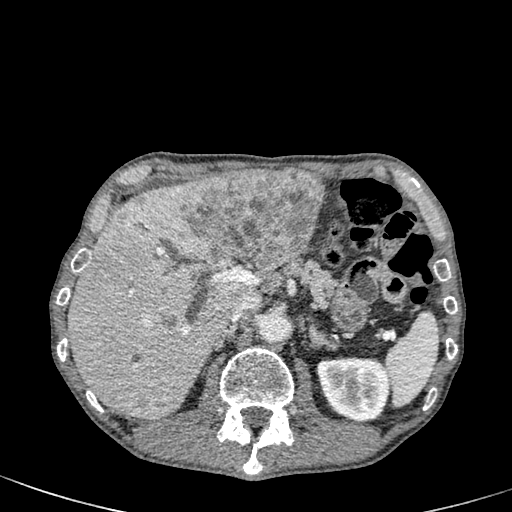

CT
Liver lesion — (left=161, top=314, right=176, bottom=328), (left=135, top=394, right=148, bottom=408), (left=184, top=168, right=325, bottom=274), (left=114, top=229, right=122, bottom=237).
Liver — (left=67, top=179, right=249, bottom=418).
Kidney — (left=318, top=358, right=394, bottom=420).